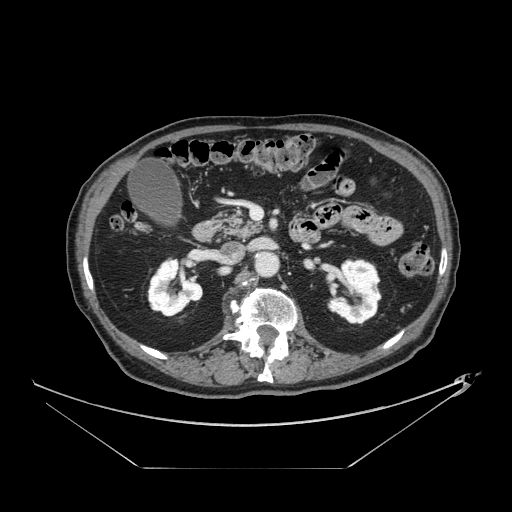 CT slice, 512x512

The pancreas appears at [216, 212, 263, 237].